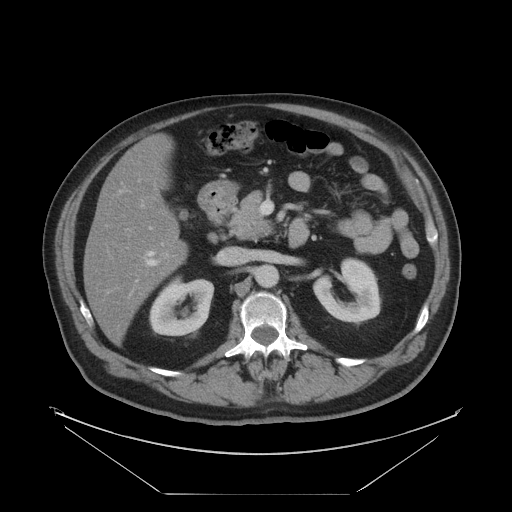 Abdomen. CT. pancreas: left=234, top=190, right=273, bottom=239